FLAIR MRI.
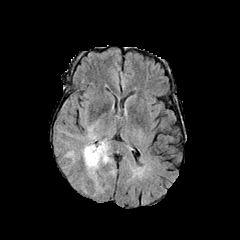
T1-weighted magnetic resonance.
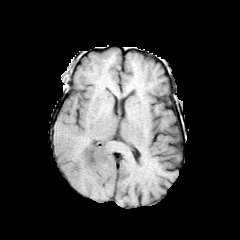
Post-contrast T1-weighted MRI.
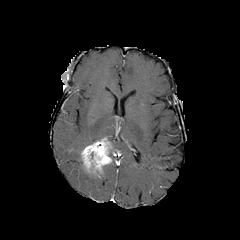
T2-weighted MR image.
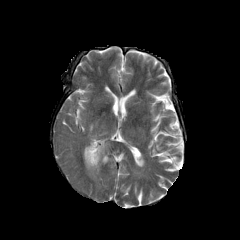
Image size 240x240, Head
edema:
  - (72,119,101,161)
  - (104,140,113,165)
  - (84,168,104,193)
enhancing_tumor:
  - (82,138,111,176)